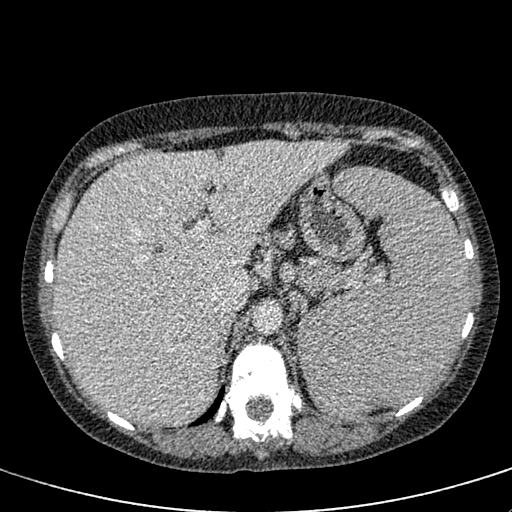 CT scan slice.
liver:
  - box=[53, 141, 348, 423]